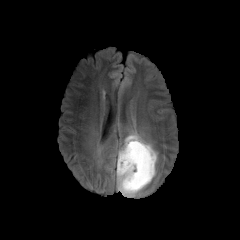
FLAIR MR.
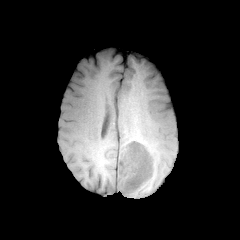
T1-weighted MR.
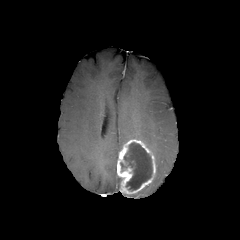
Post-contrast T1-weighted MRI.
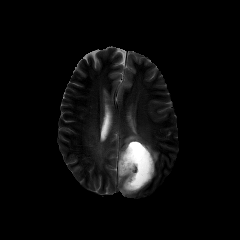
Same slice, T2-weighted MR image.
240x240 px
Enhancing tumor = [117, 139, 155, 194].
Non-enhancing tumor core = [121, 142, 151, 189].
Edema = [116, 175, 119, 190], [112, 124, 158, 167].